FLAIR magnetic resonance.
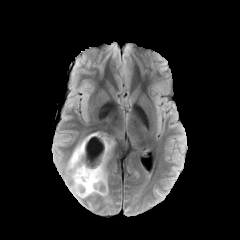
T1-weighted MR image.
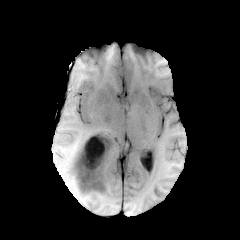
Post-contrast T1-weighted MR image.
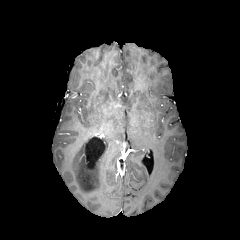
T2-weighted MRI.
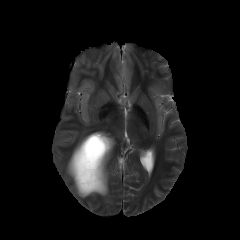
240x240 | Brain
- non-enhancing tumor core: [x1=72, y1=135, x2=108, y2=195]
- enhancing tumor: [x1=102, y1=136, x2=111, y2=152], [x1=98, y1=161, x2=104, y2=181]
- edema: [x1=67, y1=141, x2=81, y2=169], [x1=90, y1=168, x2=107, y2=195], [x1=67, y1=170, x2=87, y2=198]